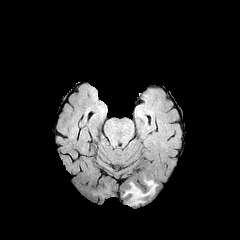
FLAIR MR image.
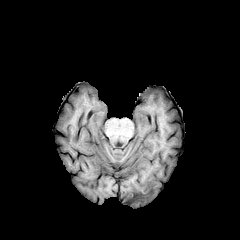
Same slice, T1-weighted MR.
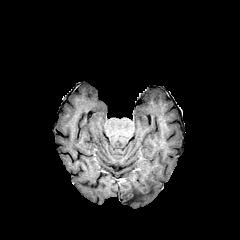
Post-contrast T1-weighted magnetic resonance.
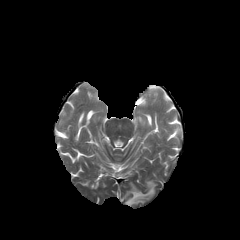
Same slice, T2-weighted MR image.
Findings:
* edema: 123 181 156 205